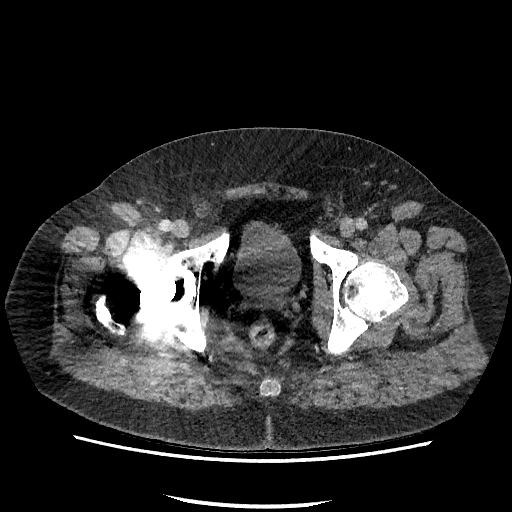

512x512; CT slice
The urinary bladder lies within (left=235, top=221, right=300, bottom=298).